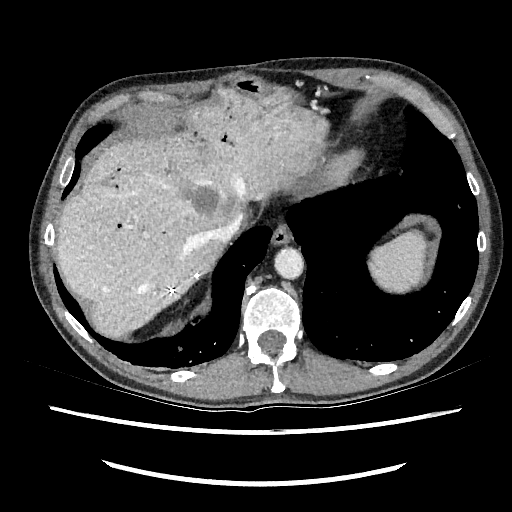

512x512, Liver, Computed tomography
Liver — bbox(57, 87, 328, 335).
Focal liver lesion — bbox(165, 163, 175, 174); bbox(182, 181, 220, 218).